FLAIR MRI.
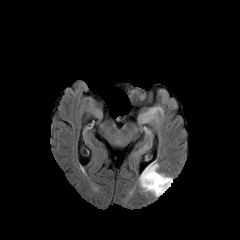
T1-weighted MRI.
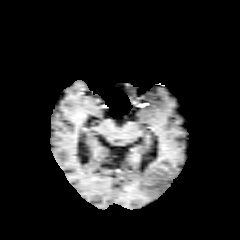
Post-contrast T1-weighted magnetic resonance.
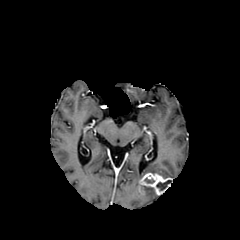
T2-weighted magnetic resonance.
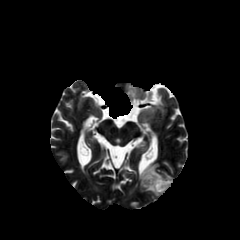
Findings:
* non-enhancing tumor core: left=157, top=180, right=172, bottom=190
* edema: left=144, top=187, right=160, bottom=197; left=137, top=160, right=159, bottom=184
* enhancing tumor: left=138, top=173, right=172, bottom=195